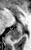

MR, Hippocampus
The posterior hippocampus lies within [x1=8, y1=24, x2=23, y2=40].